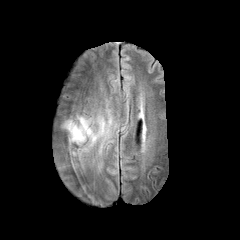
FLAIR magnetic resonance.
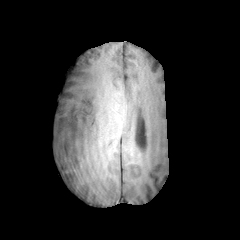
T1-weighted MR of the same slice.
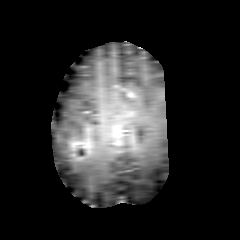
Post-contrast T1-weighted MR.
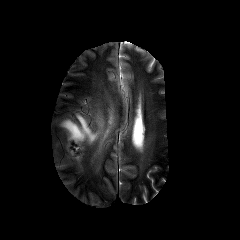
T2-weighted MR.
The edema is at [x1=63, y1=114, x2=96, y2=144]. The non-enhancing tumor core is located at [x1=72, y1=144, x2=91, y2=161].